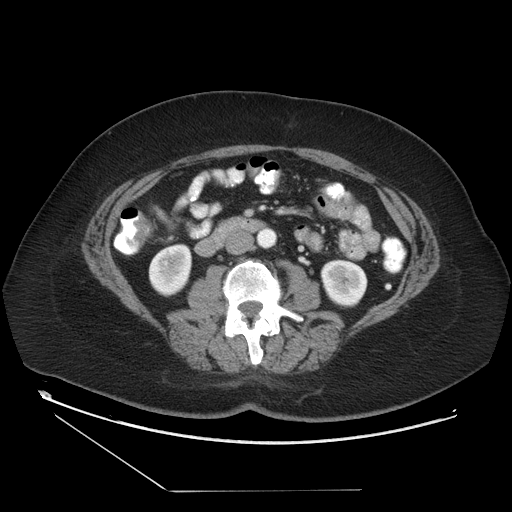 Image size 512x512, CT

Findings:
* colon tumor: [x1=133, y1=217, x2=148, y2=244]